CT scan slice. Abdomen.

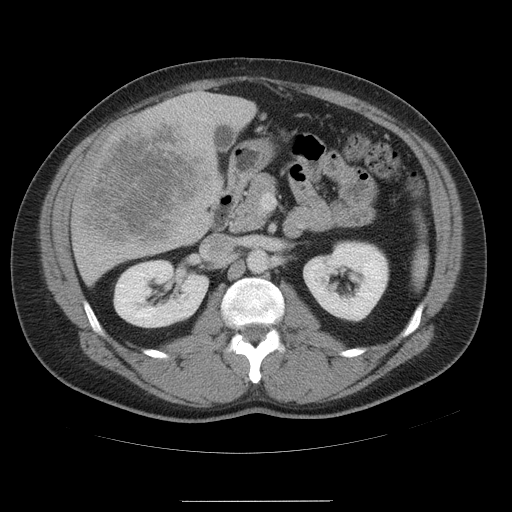

spleen:
  - bbox(415, 222, 422, 231)
  - bbox(415, 243, 424, 273)
  - bbox(415, 275, 421, 284)